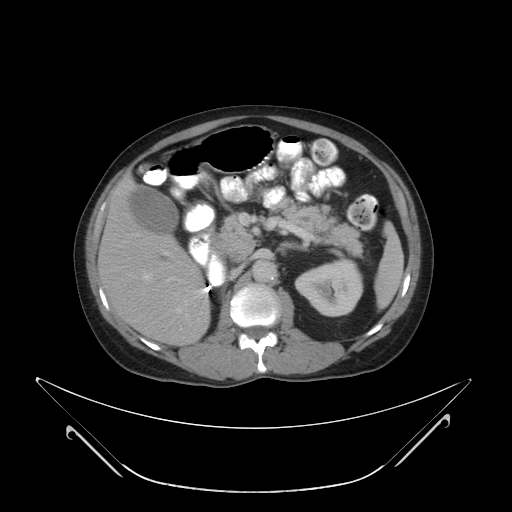 CT. Pancreatic tumor = 219, 232, 251, 256.
Pancreas = 271, 202, 364, 257; 215, 214, 255, 262.